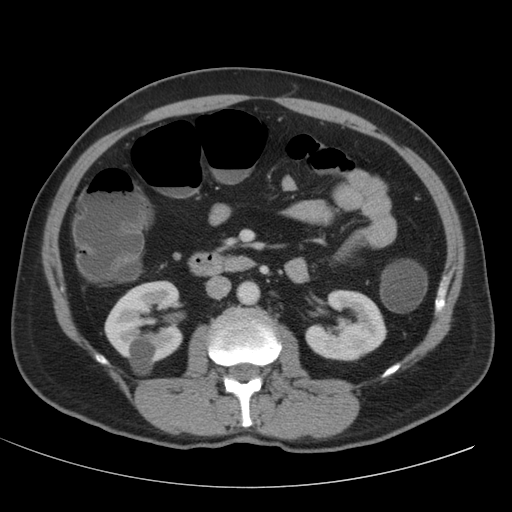
Abdomen. CT.

Kidney: left=306, top=290, right=385, bottom=360; left=105, top=281, right=181, bottom=362.